Field of view 240 mm wide, 1.00 mm slice spacing | Slice index 74 | Head
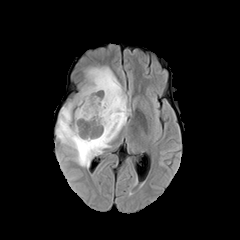
FLAIR MRI.
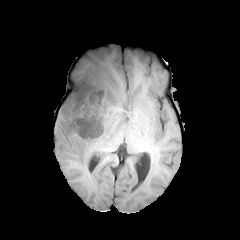
T1-weighted MR.
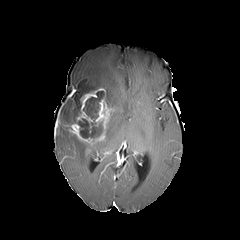
Same slice, post-contrast T1-weighted MRI.
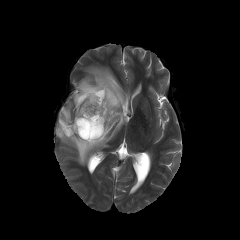
T2-weighted MR of the same slice.
<segmentation>
  <enhancing_tumor>(x1=93, y1=99, x2=109, y2=140), (x1=70, y1=122, x2=92, y2=141), (x1=77, y1=88, x2=103, y2=122)</enhancing_tumor>
  <non-enhancing_tumor_core>(x1=74, y1=86, x2=98, y2=110), (x1=55, y1=120, x2=73, y2=135), (x1=83, y1=86, x2=113, y2=119), (x1=74, y1=116, x2=102, y2=141)</non-enhancing_tumor_core>
  <edema>(x1=56, y1=66, x2=130, y2=167), (x1=58, y1=101, x2=79, y2=123)</edema>
</segmentation>